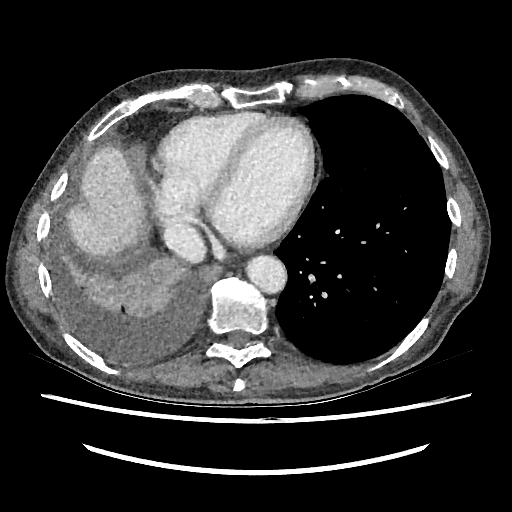

Liver. CT image.
Liver — 66,146,145,255.